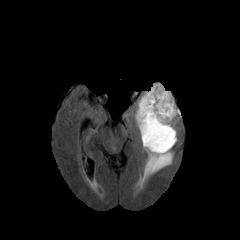
FLAIR magnetic resonance.
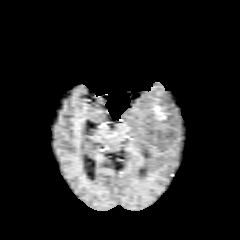
T1-weighted MR.
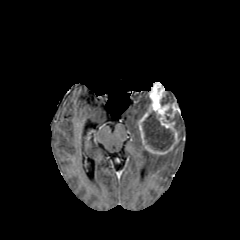
Post-contrast T1-weighted MR.
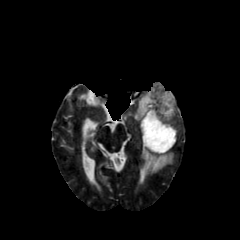
Same slice, T2-weighted MRI.
Brain.
Non-enhancing tumor core — 143 112 174 151, 161 94 169 104.
Enhancing tumor — 137 82 181 154.
Edema — 134 91 147 123, 138 151 173 185.